Image width 700 mm | CT image

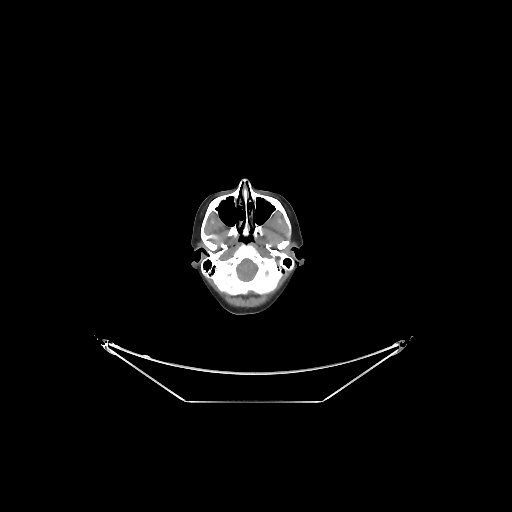

The brain is bounded by 236 258 258 281.